CT slice. Slice index 210. 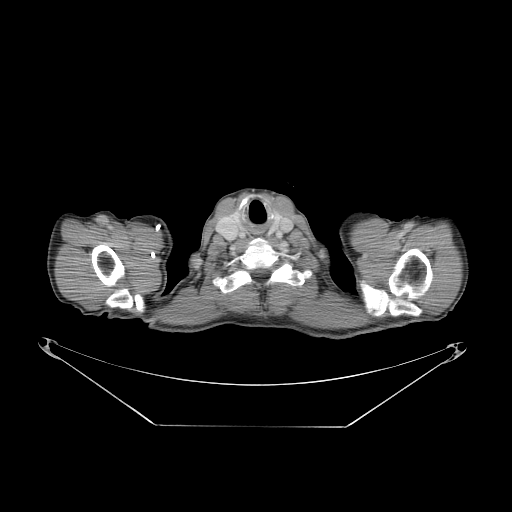 Bone — x1=361 y1=249 x2=432 y2=315, x1=107 y1=289 x2=132 y2=307, x1=298 y1=271 x2=311 y2=283, x1=91 y1=245 x2=124 y2=286, x1=135 y1=295 x2=143 y2=310, x1=213 y1=238 x2=292 y2=293.